MRI slice

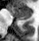

posterior hippocampus: (17, 19, 26, 19) | anterior hippocampus: (12, 7, 31, 18)